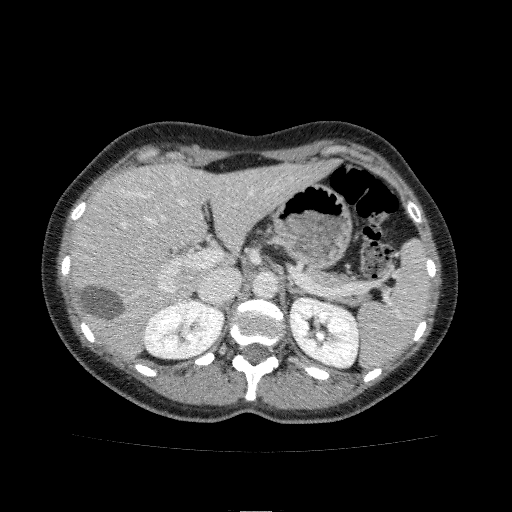

CT slice | 512x512 | Abdomen
- liver: [70,160,335,358]
- kidney: [144,301,223,358], [290,298,358,367]